240x240, Image width 240 mm
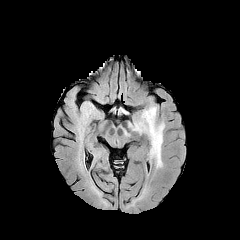
FLAIR MRI.
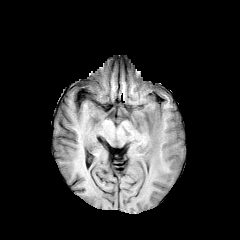
Same slice, T1-weighted MRI.
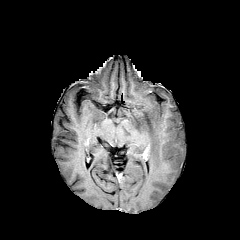
Post-contrast T1-weighted MR.
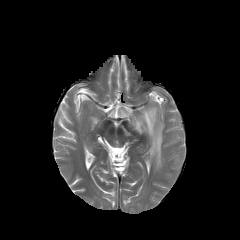
T2-weighted MR image of the same slice.
Annotated regions:
* edema: 129 98 165 168